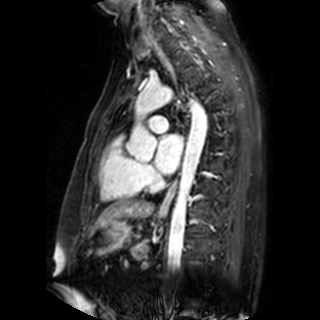

Heart; MR image
Segmented structures:
* left atrium: [154, 134, 182, 174]